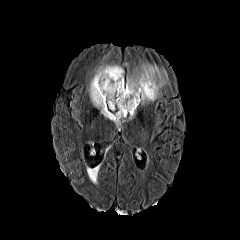
FLAIR MRI.
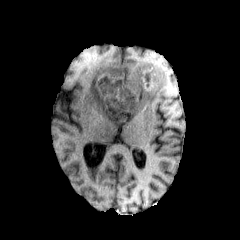
T1-weighted magnetic resonance.
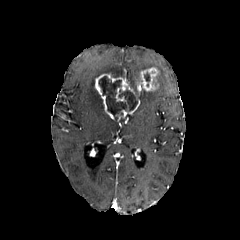
Same slice, post-contrast T1-weighted magnetic resonance.
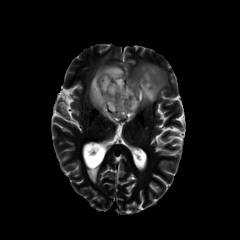
T2-weighted MRI.
Head
<segmentation>
  <edema>left=87, top=61, right=124, bottom=121; left=126, top=61, right=169, bottom=107</edema>
  <non-enhancing_tumor_core>left=118, top=89, right=138, bottom=111; left=98, top=75, right=127, bottom=120; left=143, top=72, right=150, bottom=82</non-enhancing_tumor_core>
  <enhancing_tumor>left=98, top=86, right=114, bottom=118; left=96, top=67, right=159, bottom=121; left=115, top=87, right=127, bottom=104</enhancing_tumor>
</segmentation>